Field of view 240 mm wide, 1.00 mm slice spacing | Head | Image size 240x240
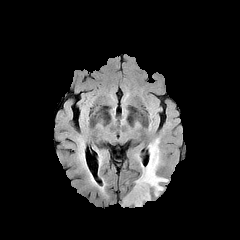
FLAIR MR.
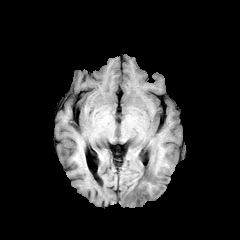
Same slice, T1-weighted magnetic resonance.
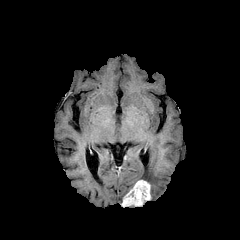
Post-contrast T1-weighted MR image of the same slice.
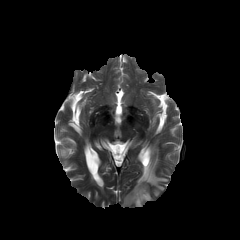
T2-weighted MRI of the same slice.
Enhancing tumor = box(121, 179, 151, 206).
Edema = box(139, 138, 168, 196).